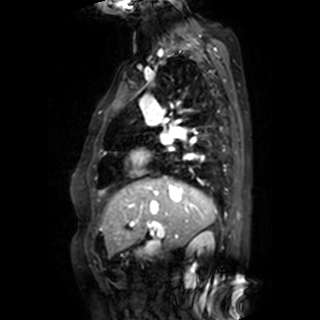 MRI. 320x320.

<segmentation>
  <left_atrium>box=[160, 137, 170, 144]</left_atrium>
</segmentation>